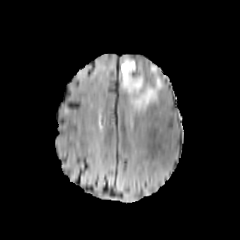
FLAIR magnetic resonance.
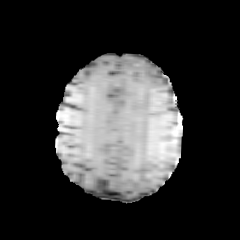
T1-weighted MR of the same slice.
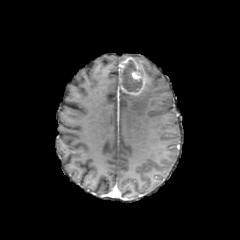
Post-contrast T1-weighted MR image of the same slice.
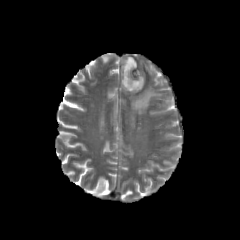
T2-weighted MR.
Head.
edema: <bbox>129, 64, 163, 114</bbox> | enhancing tumor: <bbox>120, 85, 143, 94</bbox>, <bbox>120, 56, 146, 84</bbox> | non-enhancing tumor core: <bbox>120, 60, 143, 92</bbox>